Slice 270 of 771. CT scan slice.
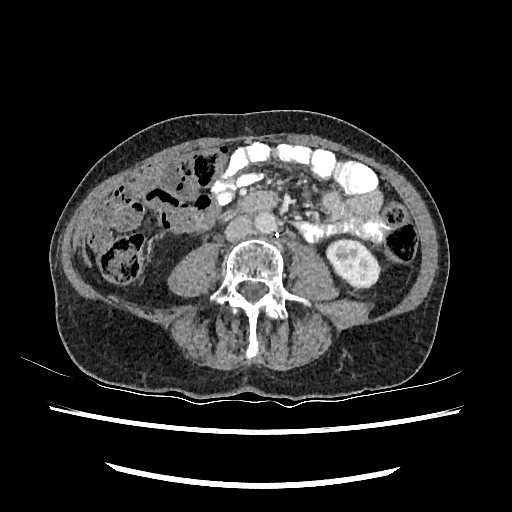

kidney:
  - 327,241,378,286